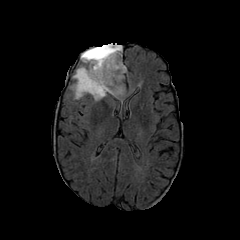
FLAIR MR image.
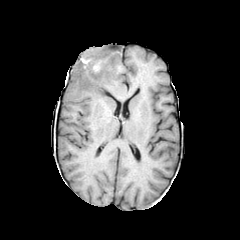
Same slice, T1-weighted magnetic resonance.
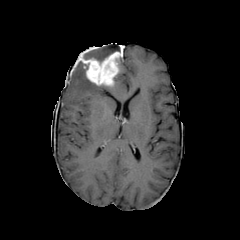
Post-contrast T1-weighted MR.
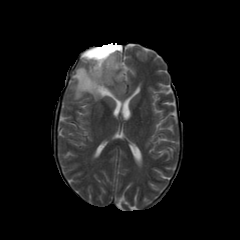
T2-weighted MRI.
Head.
The enhancing tumor is at [x1=79, y1=46, x2=122, y2=86]. 2 non-enhancing tumor core regions are located at [x1=84, y1=44, x2=121, y2=61], [x1=78, y1=68, x2=106, y2=93]. The edema lies within [x1=70, y1=58, x2=127, y2=102].